512x512 px; CT image; Slice 306/333
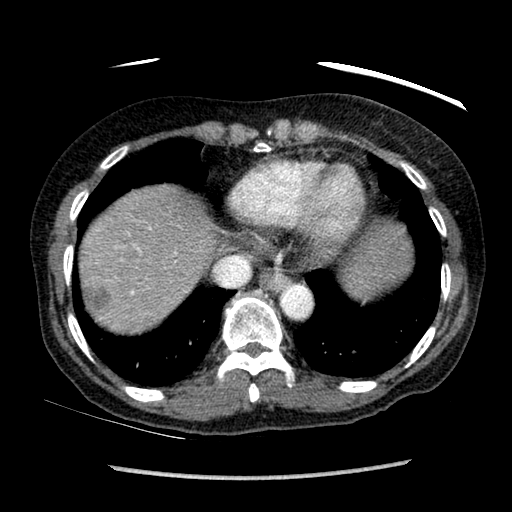
Liver: 80:190:216:331, 343:226:413:297.
Liver lesion: 85:285:109:315, 82:265:102:280.